Image size 512x512, Slice 73 of 113, CT 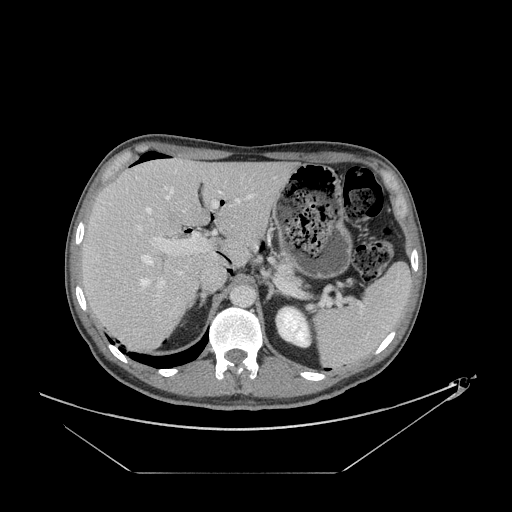
pancreas: 280:266:302:284